Image width 35 mm. Medial temporal lobe. MR image. Slice 34 of 45. 35x47 px. 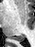
posterior hippocampus: (15,36,24,41)